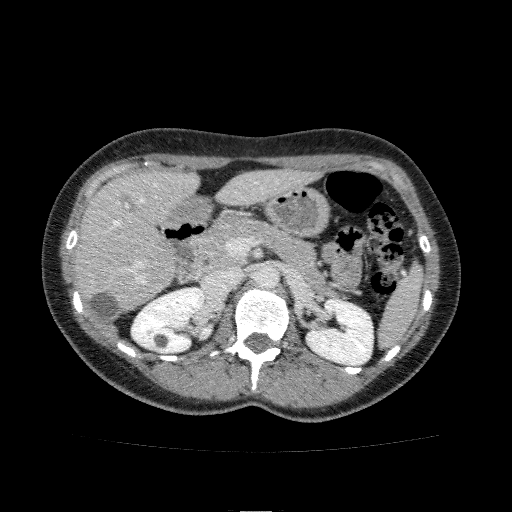 CT scan slice | 512x512
Kidney: bounding box 200:326:211:338, 306:299:373:365, 131:288:204:352.
Liver: bounding box 217:168:320:205, 74:169:199:324.